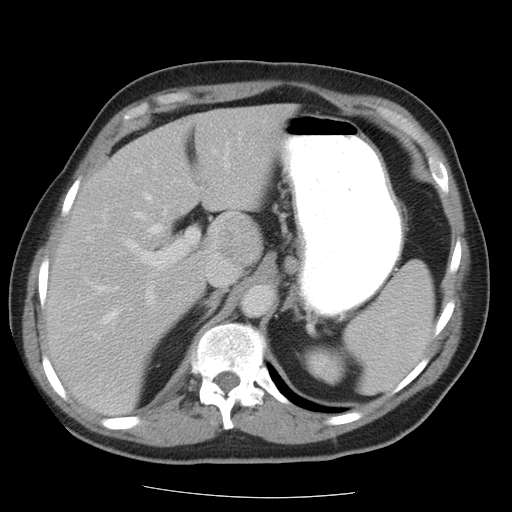 Image size 512x512. Liver. CT image.
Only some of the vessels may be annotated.
The top 15 hepatic vessel regions (of 17) are bounded by (x1=97, y1=286, x2=107, y2=293), (x1=103, y1=311, x2=117, y2=322), (x1=87, y1=237, x2=90, y2=240), (x1=212, y1=150, x2=216, y2=152), (x1=149, y1=224, x2=163, y2=233), (x1=164, y1=206, x2=167, y2=218), (x1=142, y1=229, x2=199, y2=269), (x1=227, y1=143, x2=229, y2=149), (x1=136, y1=168, x2=141, y2=172), (x1=154, y1=161, x2=157, y2=167), (x1=144, y1=192, x2=151, y2=199), (x1=225, y1=163, x2=229, y2=167), (x1=136, y1=212, x2=144, y2=217), (x1=146, y1=282, x2=155, y2=304), (x1=127, y1=240, x2=137, y2=249). The liver tumor is bounded by (x1=208, y1=214, x2=262, y2=267).